FLAIR MR image.
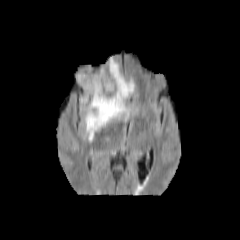
T1-weighted MR image.
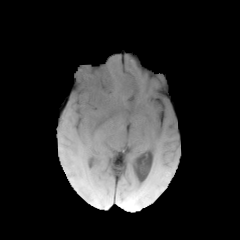
Post-contrast T1-weighted MR.
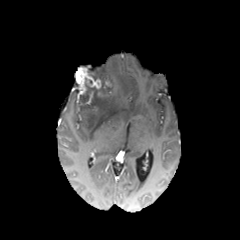
T2-weighted magnetic resonance.
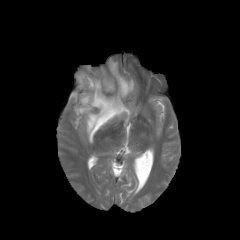
Head.
The non-enhancing tumor core is bounded by (75, 67, 115, 110). The edema is located at (74, 56, 134, 142). The enhancing tumor is bounded by (75, 65, 100, 101).